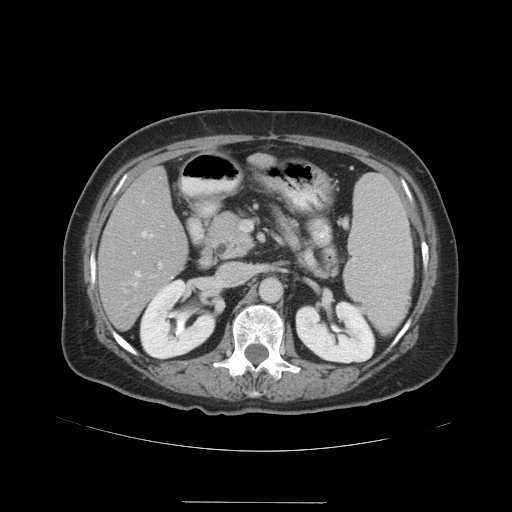

CT slice; Liver
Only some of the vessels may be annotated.
Annotated regions:
- hepatic vessel: bbox=[142, 231, 152, 237]; bbox=[160, 177, 162, 178]; bbox=[150, 277, 152, 278]; bbox=[134, 283, 136, 285]; bbox=[135, 271, 140, 276]; bbox=[158, 263, 161, 268]